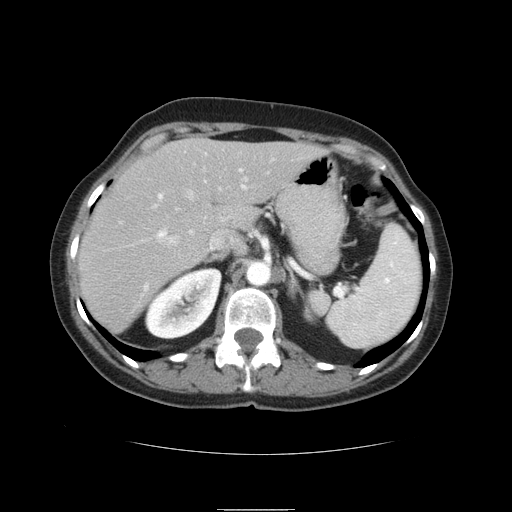 Computed tomography. {"spleen": ["328, 225, 422, 348"]}